Slice index 108. Image width 496 mm. CT scan slice. 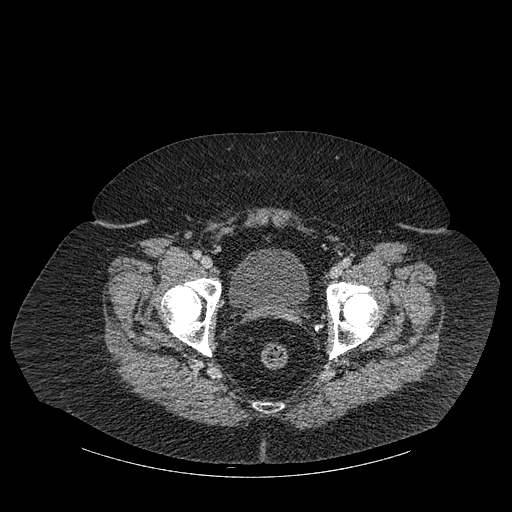
bone: 161:278:220:356, 253:403:270:411, 327:282:378:359 | urinary bladder: 230:247:309:321